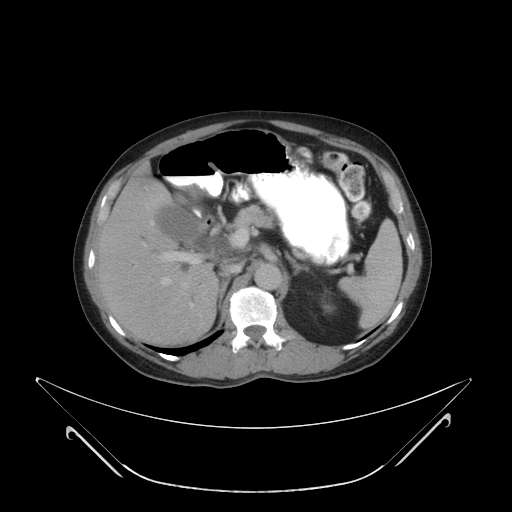 Computed tomography | 512x512
pancreas: x1=231, y1=203, x2=279, y2=233